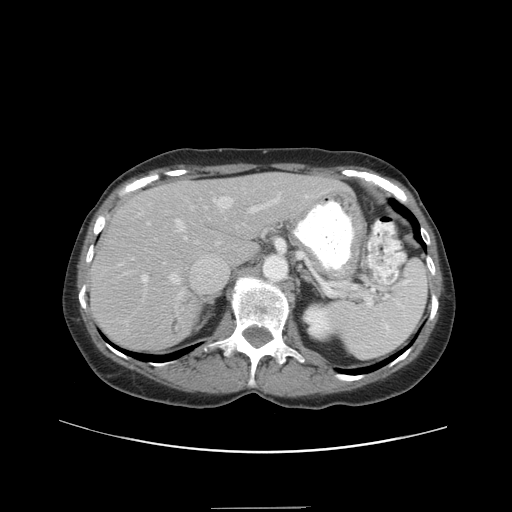 CT image

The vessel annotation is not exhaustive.
hepatic vessel: 170,274,179,282; 142,275,147,283; 249,192,280,212; 213,197,232,208; 184,237,186,239; 176,219,184,231; 147,222,149,224